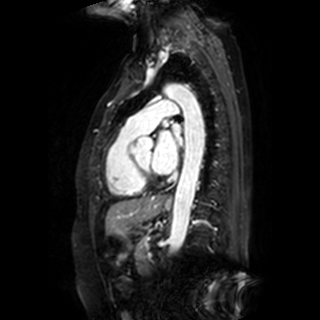 MRI. Heart.
Left atrium: bounding box region(172, 123, 182, 144); region(152, 131, 177, 174).